Slice 397/841, 512x512, Computed tomography 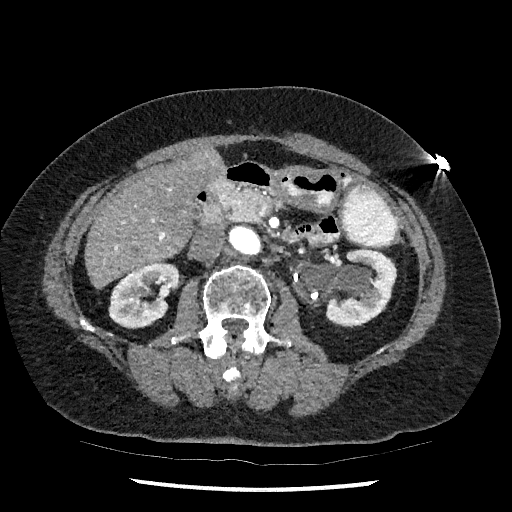
kidney:
  - (left=330, top=255, right=340, bottom=265)
  - (left=109, top=263, right=178, bottom=327)
  - (left=327, top=250, right=396, bottom=325)
liver:
  - (left=86, top=150, right=224, bottom=289)